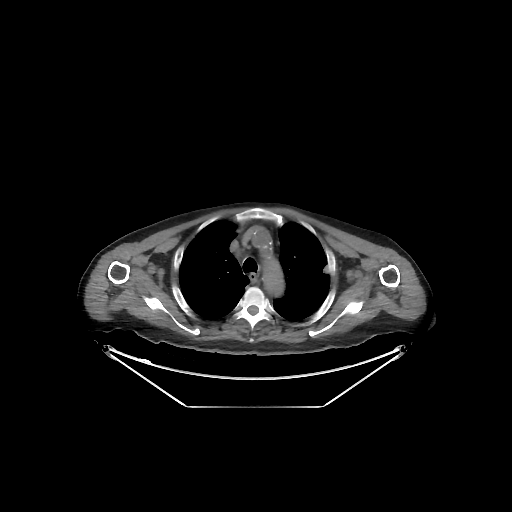

Thorax, CT slice
2 lung regions appear at left=273, top=221, right=329, bottom=321; left=179, top=219, right=257, bottom=320. 9 bone regions are located at left=236, top=287, right=273, bottom=329; left=379, top=265, right=399, bottom=287; left=311, top=292, right=334, bottom=321; left=237, top=208, right=282, bottom=224; left=172, top=286, right=188, bottom=312; left=172, top=317, right=199, bottom=334; left=108, top=261, right=129, bottom=283; left=143, top=296, right=167, bottom=312; left=309, top=301, right=363, bottom=336.